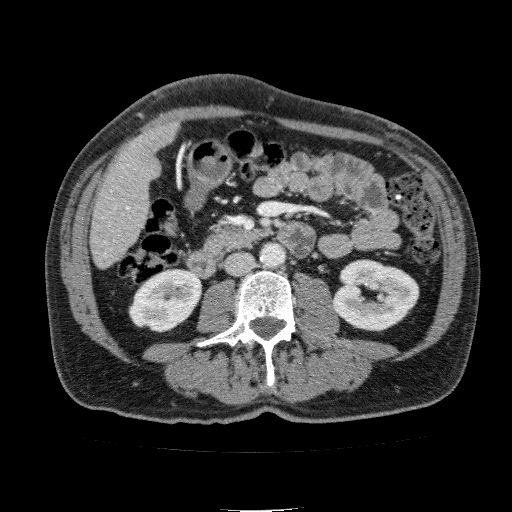 CT scan slice
{"liver": ["[90, 119, 181, 269]"], "kidney": ["[130, 270, 200, 330]", "[333, 260, 417, 329]"]}